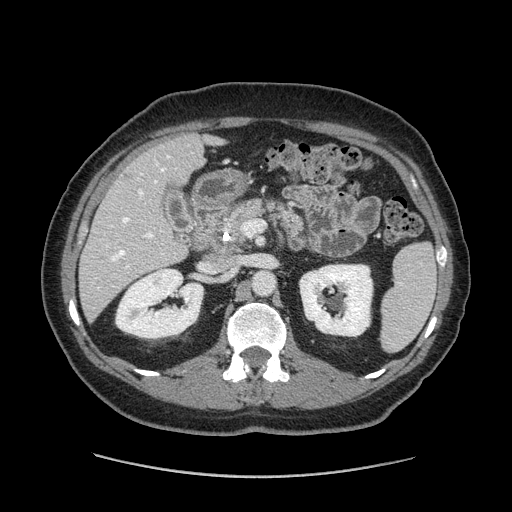 CT image
The pancreas appears at (left=225, top=200, right=303, bottom=243).